Image size 36x55; MR image
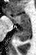
Posterior hippocampus: bounding box (16, 27, 30, 41).
Anterior hippocampus: bounding box (6, 11, 30, 26).